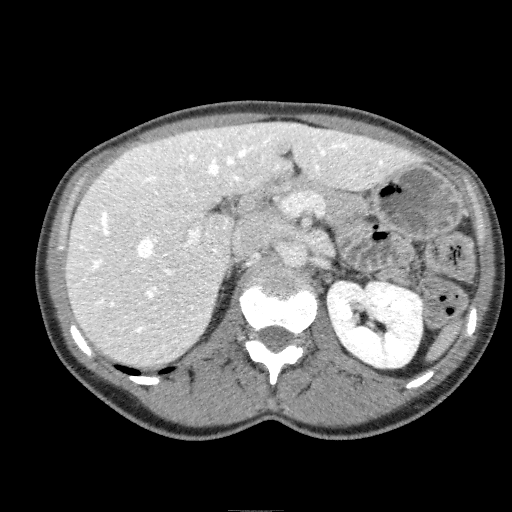
Image size 512x512, CT slice, Liver

Findings:
- kidney: 327 282 422 367
- focal liver lesion: 211 215 224 227
- liver: 65 121 419 366